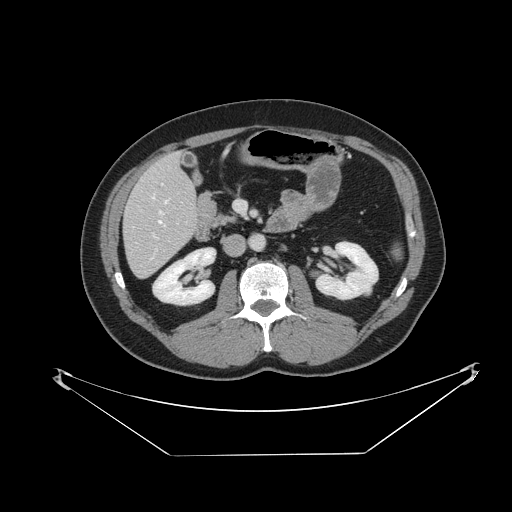
Computed tomography

Spleen — <bbox>391, 242, 400, 257</bbox>.